Computed tomography

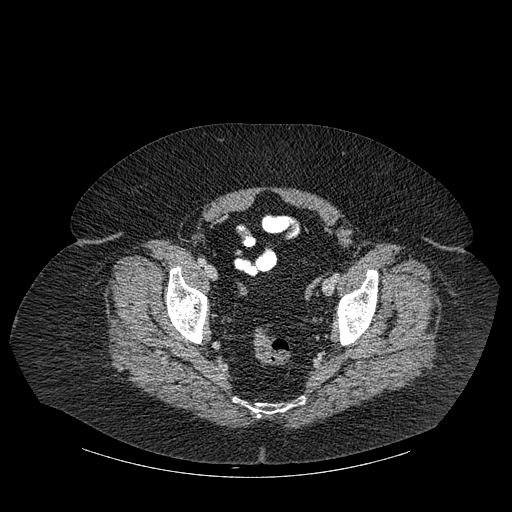 Bone at (left=338, top=270, right=377, bottom=345), (left=166, top=266, right=207, bottom=343), (left=233, top=396, right=305, bottom=417).